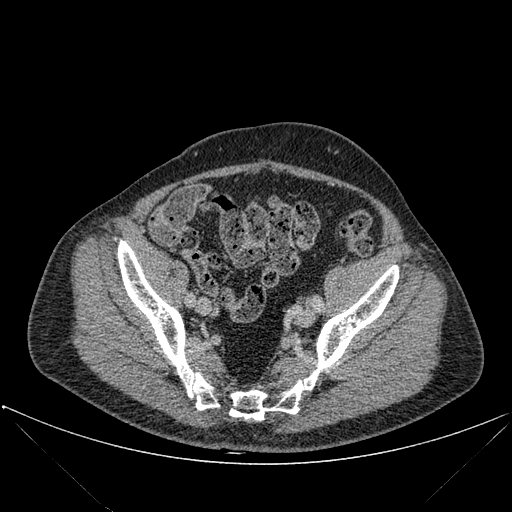
CT

Annotated regions:
- bone: (x1=229, y1=265, x2=398, y2=420), (x1=118, y1=240, x2=219, y2=410)